FLAIR MR image.
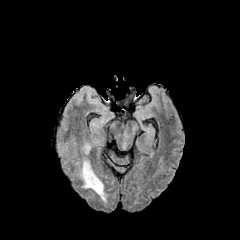
T1-weighted magnetic resonance.
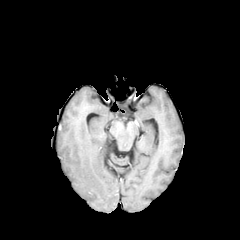
Post-contrast T1-weighted MR image.
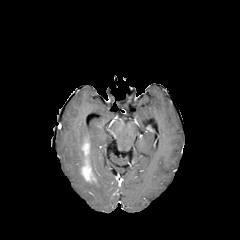
T2-weighted MRI.
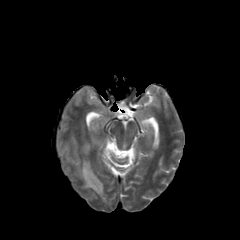
Edema at box(79, 155, 106, 202); box(92, 119, 107, 128).
Enhancing tumor at box(82, 161, 96, 182); box(82, 143, 90, 154).